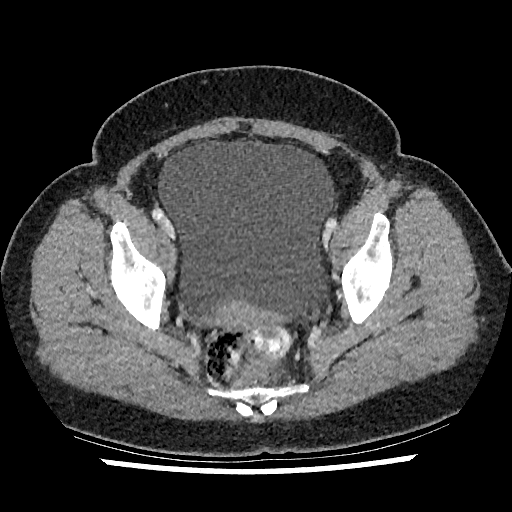
Computed tomography

Annotated regions:
- urinary bladder: [158, 139, 334, 322]